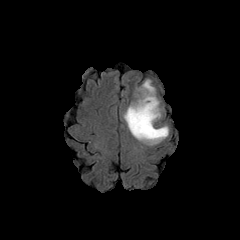
FLAIR MR.
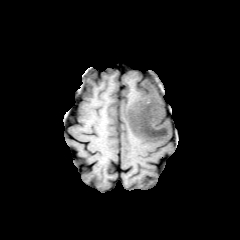
T1-weighted MR.
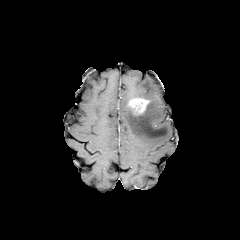
Post-contrast T1-weighted MR.
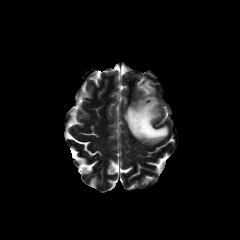
T2-weighted MR image.
240x240 px. Head.
The edema lies within 123, 80, 168, 144. The enhancing tumor lies within 129, 98, 148, 114.